T2-weighted MRI.
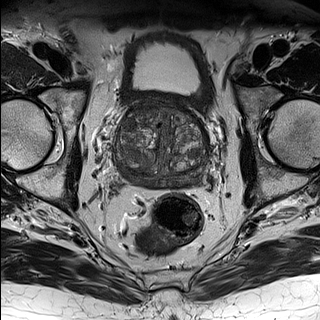
ADC MR.
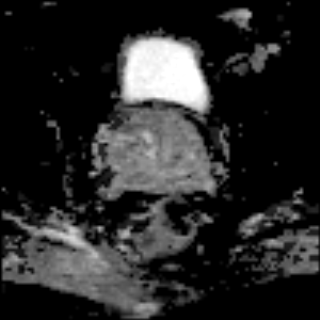
Pelvis | Image size 320x320
Prostate transition zone at region(115, 107, 207, 177).
Prostate peripheral zone at region(119, 166, 205, 185).